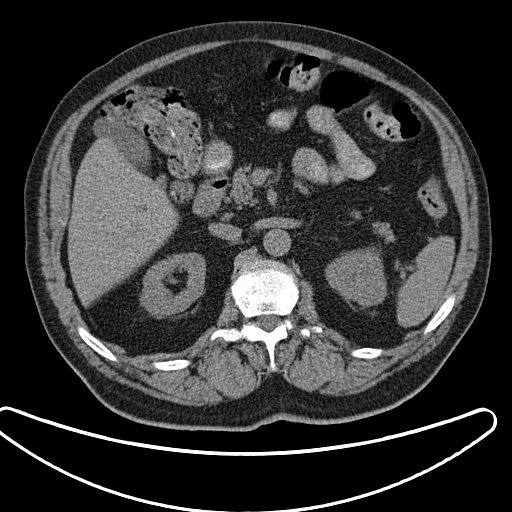
CT.

The spleen appears at [397, 237, 453, 325].